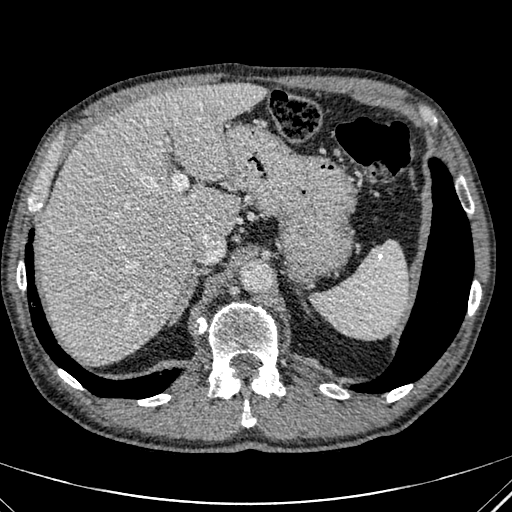
512x512; CT scan slice

Liver — (left=39, top=83, right=267, bottom=363).